Head | Field of view 240x240 mm | Slice 101/155
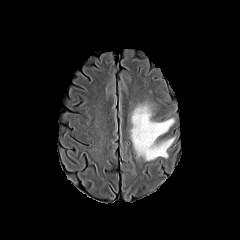
FLAIR MRI.
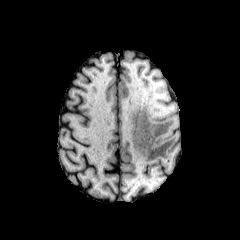
T1-weighted MRI of the same slice.
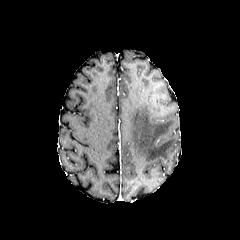
Post-contrast T1-weighted MRI of the same slice.
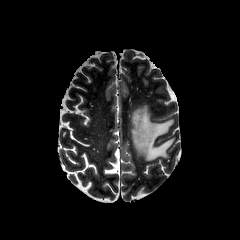
T2-weighted MR of the same slice.
• edema: 130 105 174 162